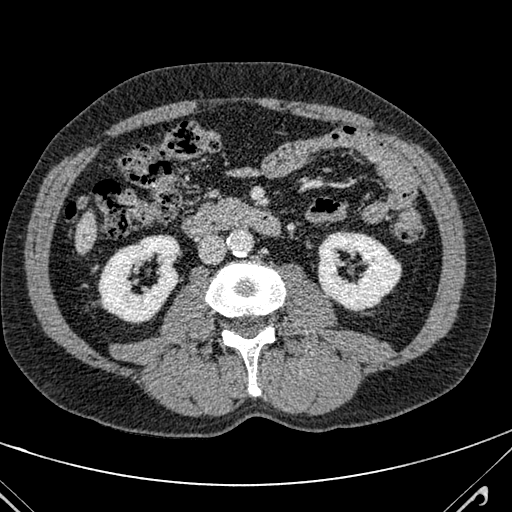

Abdomen. CT image. Liver — (left=75, top=213, right=95, bottom=251).